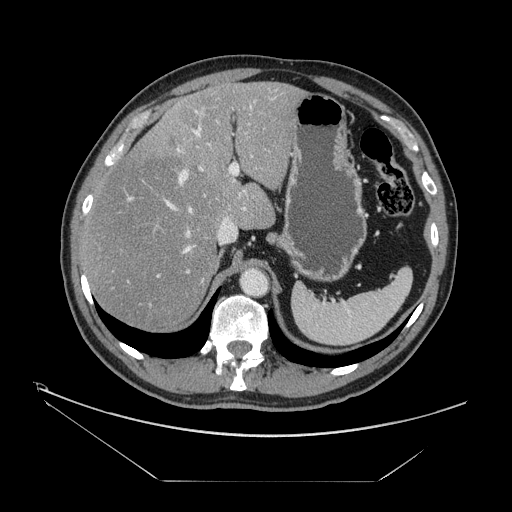

CT slice, Abdomen

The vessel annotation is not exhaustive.
Liver tumor: region(170, 138, 177, 146).
Hepatic vessel: region(186, 232, 189, 234); region(167, 202, 173, 207); region(189, 209, 191, 211); region(177, 149, 180, 151); region(179, 171, 187, 181); region(225, 218, 227, 219); region(194, 127, 200, 134); region(199, 113, 201, 115); region(229, 163, 238, 174); region(185, 247, 190, 251); region(200, 167, 202, 170).